CT image

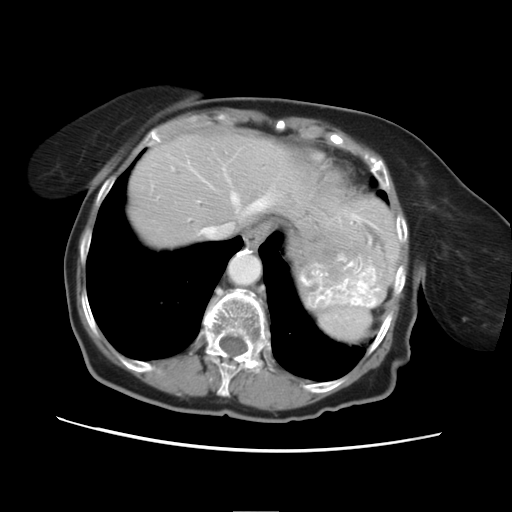

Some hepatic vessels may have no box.
Hepatic vessel — x1=230, y1=191, x2=273, y2=213; x1=200, y1=224, x2=231, y2=236.